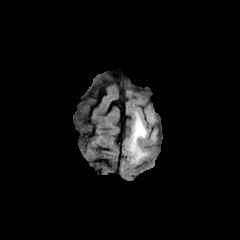
FLAIR MRI.
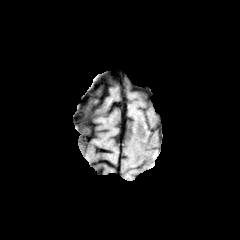
Same slice, T1-weighted MR image.
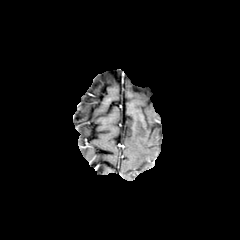
Same slice, post-contrast T1-weighted MR image.
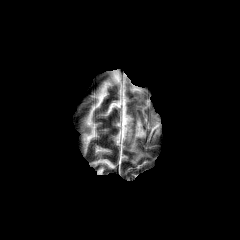
T2-weighted MR image of the same slice.
edema:
  - box=[126, 110, 156, 163]